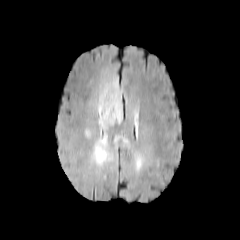
FLAIR MRI.
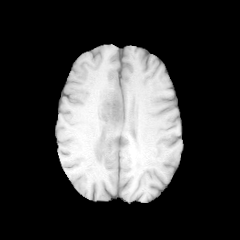
Same slice, T1-weighted MR.
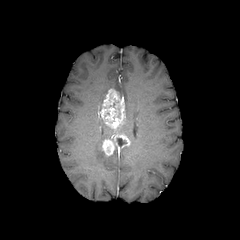
Post-contrast T1-weighted MR.
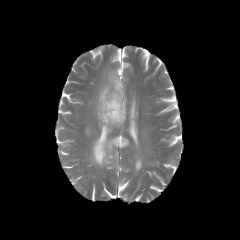
T2-weighted MRI of the same slice.
Head; 240x240
non-enhancing_tumor_core:
  - <box>117,137,127,147</box>
edema:
  - <box>93,112,112,165</box>
  - <box>98,82,120,109</box>
  - <box>135,155,142,168</box>
enhancing_tumor:
  - <box>99,88,125,128</box>
  - <box>102,134,130,155</box>